Brain | Field of view 240 mm wide, 1.00 mm slice spacing
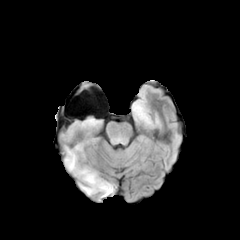
FLAIR MR.
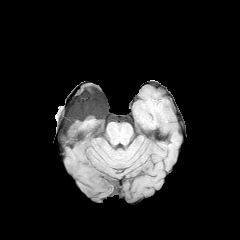
Same slice, T1-weighted MR image.
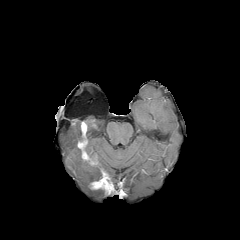
Post-contrast T1-weighted magnetic resonance.
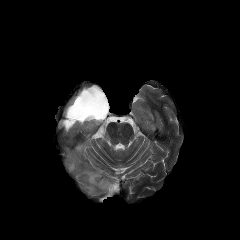
T2-weighted MRI.
Segmented structures:
- enhancing tumor: <bbox>91, 178, 113, 193</bbox>
- edema: <bbox>68, 121, 80, 131</bbox>, <bbox>133, 102, 144, 117</bbox>, <bbox>65, 146, 108, 197</bbox>, <bbox>84, 117, 101, 128</bbox>
- non-enhancing tumor core: <bbox>77, 121, 91, 134</bbox>